Abdomen; CT scan slice; 512x512 px
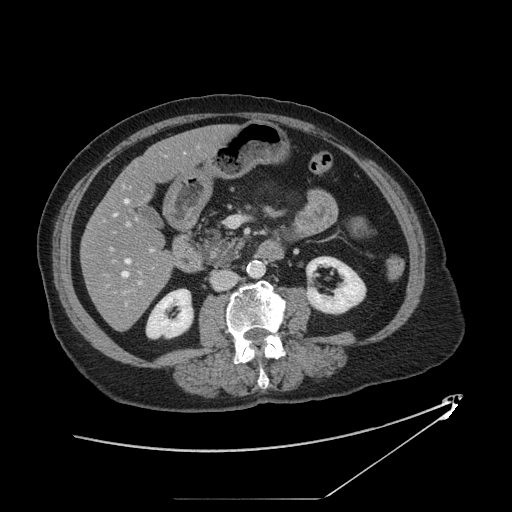 The pancreas is at bbox(199, 231, 243, 269). The pancreatic tumor lies within bbox(203, 239, 234, 266).